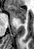 MR
The anterior hippocampus appears at bbox(8, 5, 25, 19). The posterior hippocampus lies within bbox(20, 20, 24, 23).